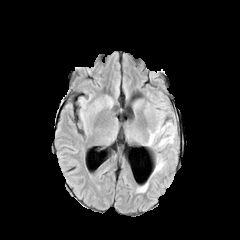
FLAIR magnetic resonance.
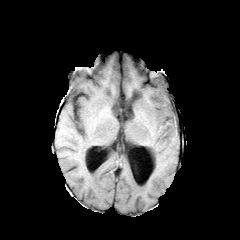
T1-weighted MR image.
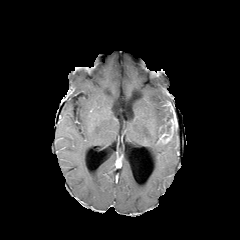
Post-contrast T1-weighted MR image.
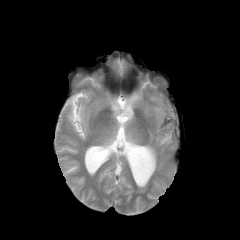
T2-weighted magnetic resonance.
Image size 240x240. Head.
Non-enhancing tumor core — left=158, top=126, right=173, bottom=143.
Edema — left=147, top=110, right=175, bottom=149; left=152, top=157, right=164, bottom=174; left=137, top=181, right=148, bottom=192.